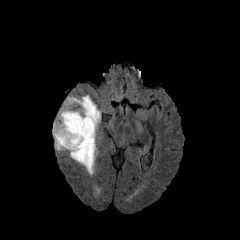
FLAIR MRI.
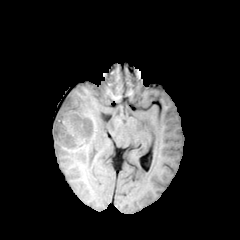
T1-weighted MR.
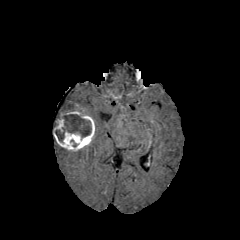
Post-contrast T1-weighted MR.
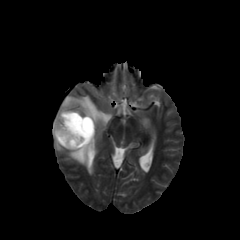
T2-weighted MR of the same slice.
Image size 240x240
* edema: 54, 94, 101, 175
* enhancing tumor: 53, 104, 94, 150
* non-enhancing tumor core: 55, 97, 91, 143